FLAIR MR.
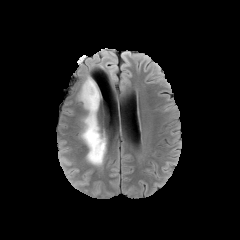
T1-weighted MR.
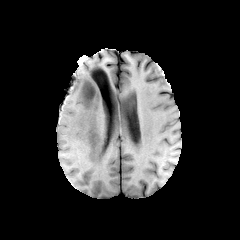
Post-contrast T1-weighted MRI.
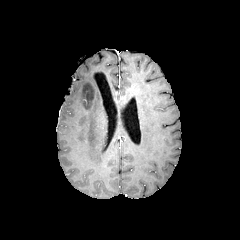
T2-weighted magnetic resonance.
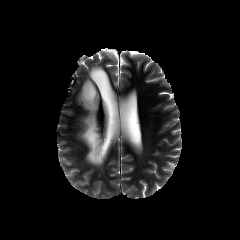
Head, Image size 240x240
Edema — l=78, t=76, r=107, b=165.